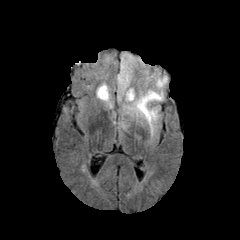
FLAIR MRI.
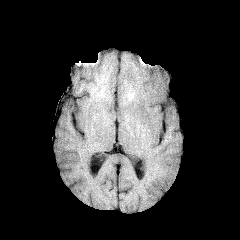
T1-weighted MRI.
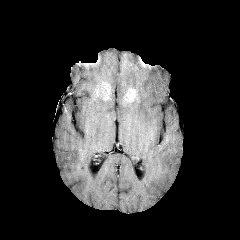
Post-contrast T1-weighted MR image.
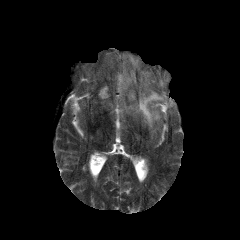
Same slice, T2-weighted magnetic resonance.
Head.
Enhancing tumor = 126,89,135,101.
Edema = 124,78,165,133; 98,85,110,101; 117,54,136,100.